Image size 240x240. Head.
FLAIR magnetic resonance.
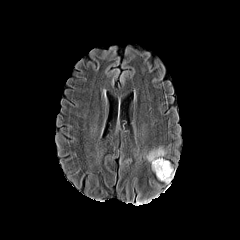
T1-weighted MR.
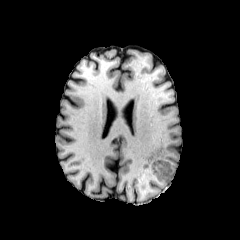
Post-contrast T1-weighted MR image.
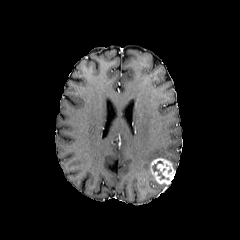
T2-weighted MRI.
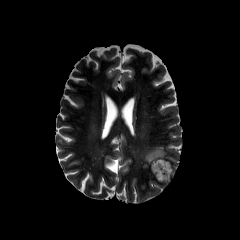
Enhancing tumor at 150,158,175,183.
Edema at 143,146,164,163.
Non-enhancing tumor core at 152,161,164,180.